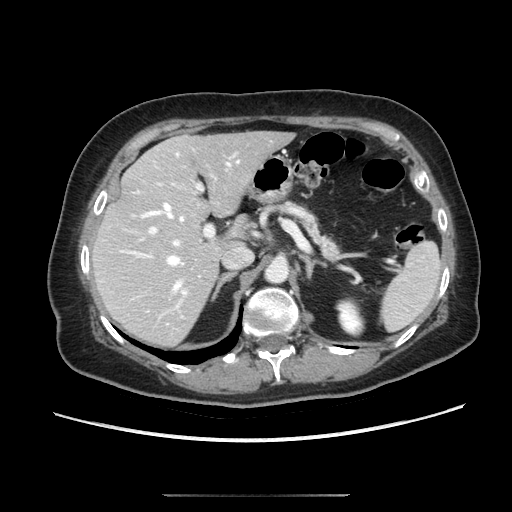
512x512 px; CT slice
The pancreas lies within <bbox>275, 204, 337, 258</bbox>.